CT. 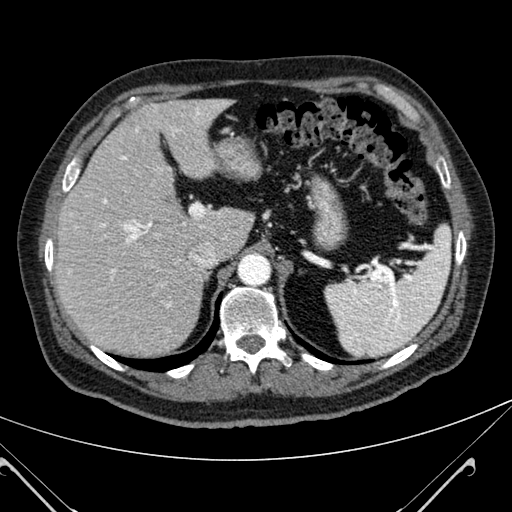 The liver is bounded by 55 96 250 358.